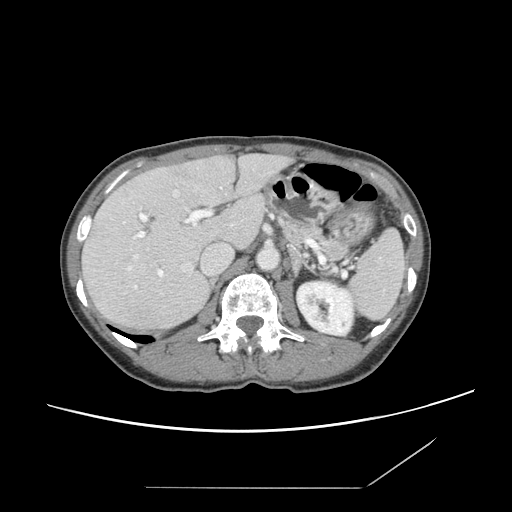 CT; Image size 512x512
Pancreas: 281 219 351 264.